FLAIR MR.
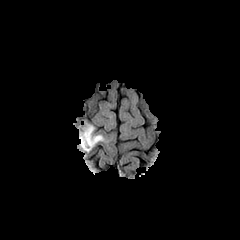
T1-weighted MRI.
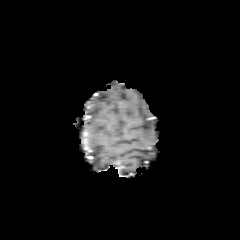
Post-contrast T1-weighted MR.
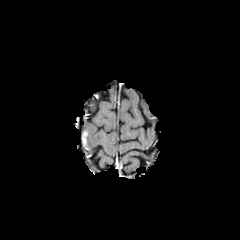
T2-weighted MR.
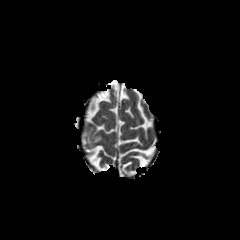
Image size 240x240
The enhancing tumor appears at 82:132:87:144. The edema is bounded by 79:126:103:151.